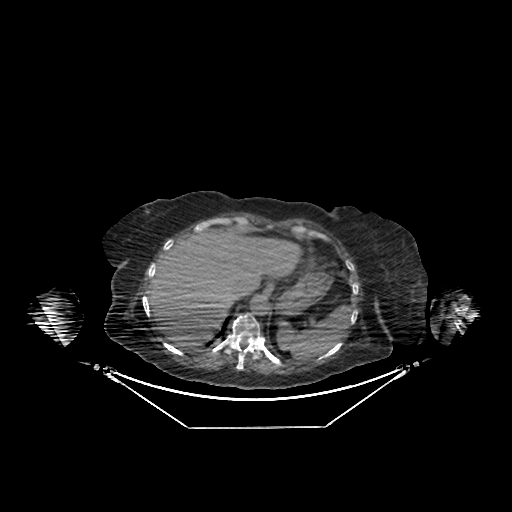 512x512 px, CT slice
Liver: bounding box <bbox>149, 225, 307, 351</bbox>.